FLAIR MR.
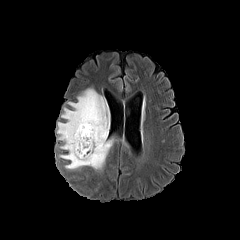
T1-weighted MR image.
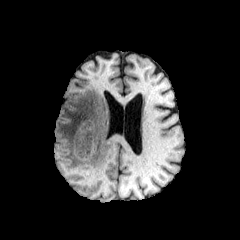
Post-contrast T1-weighted magnetic resonance.
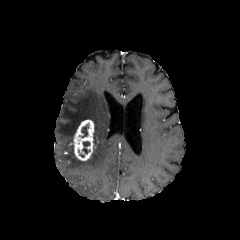
T2-weighted magnetic resonance.
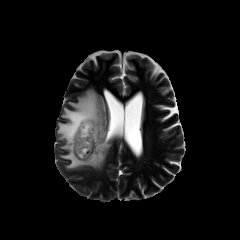
Annotated regions:
- enhancing tumor: <box>71,119,96,161</box>
- non-enhancing tumor core: <box>78,141,90,158</box>, <box>81,124,88,138</box>
- edema: <box>57,88,112,170</box>